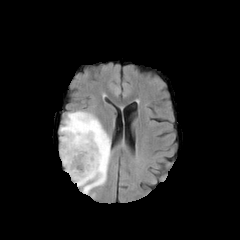
FLAIR MR.
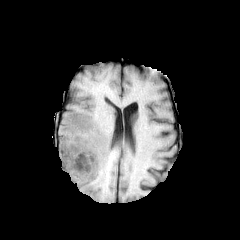
T1-weighted MR image of the same slice.
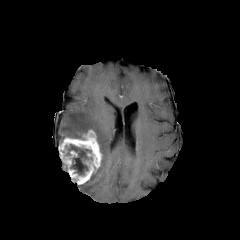
Post-contrast T1-weighted MR.
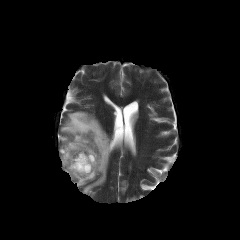
T2-weighted MR image.
Non-enhancing tumor core: 71:150:87:173.
Edema: 59:111:110:194.
Enhancing tumor: 59:130:102:184.